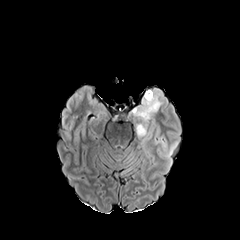
FLAIR magnetic resonance.
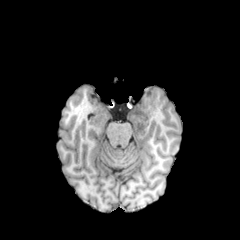
T1-weighted MRI.
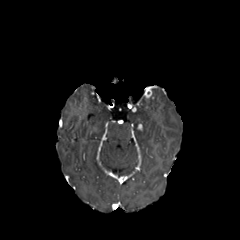
Post-contrast T1-weighted MR of the same slice.
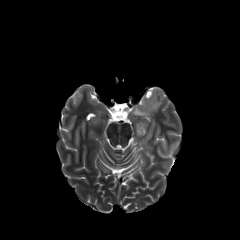
Same slice, T2-weighted MRI.
Head.
The edema is located at x1=128, y1=91, x2=165, y2=150. The enhancing tumor appears at x1=144, y1=88, x2=152, y2=96.